CT slice, Field of view 373 mm wide, 0.80 mm slice spacing, Pelvis
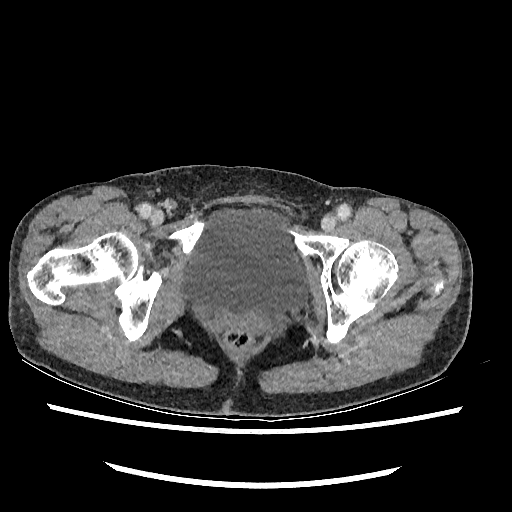

<segmentation>
  <urinary_bladder>(179, 207, 310, 329)</urinary_bladder>
</segmentation>